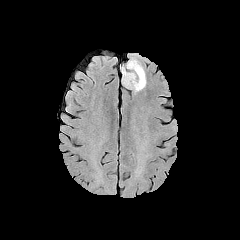
FLAIR magnetic resonance.
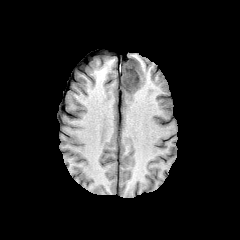
T1-weighted MRI of the same slice.
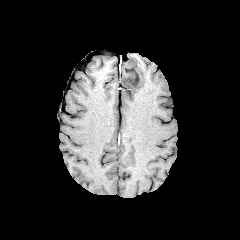
Same slice, post-contrast T1-weighted MRI.
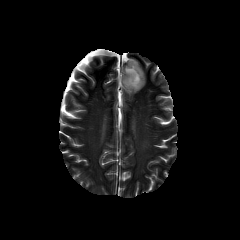
T2-weighted magnetic resonance of the same slice.
Image size 240x240. Brain.
edema: (left=130, top=67, right=145, bottom=93) | non-enhancing tumor core: (left=121, top=60, right=141, bottom=89)